Slice 44 of 155 | Image size 240x240 | Head
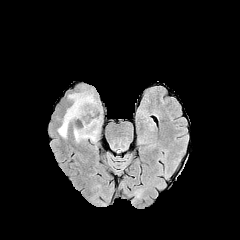
FLAIR magnetic resonance.
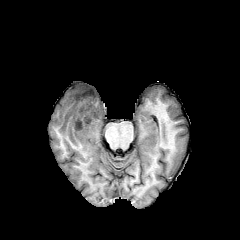
Same slice, T1-weighted magnetic resonance.
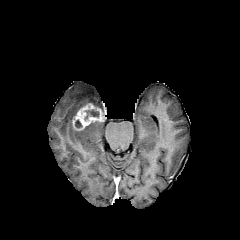
Same slice, post-contrast T1-weighted MR.
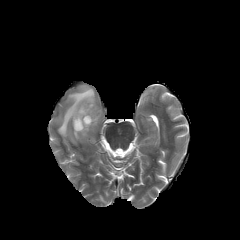
Same slice, T2-weighted MR.
enhancing tumor: left=72, top=103, right=102, bottom=129 | non-enhancing tumor core: left=86, top=108, right=99, bottom=118; left=75, top=120, right=82, bottom=129 | edema: left=73, top=121, right=99, bottom=142; left=58, top=89, right=97, bottom=137